CT slice. Slice index 371. Liver. Field of view 360x360 mm.

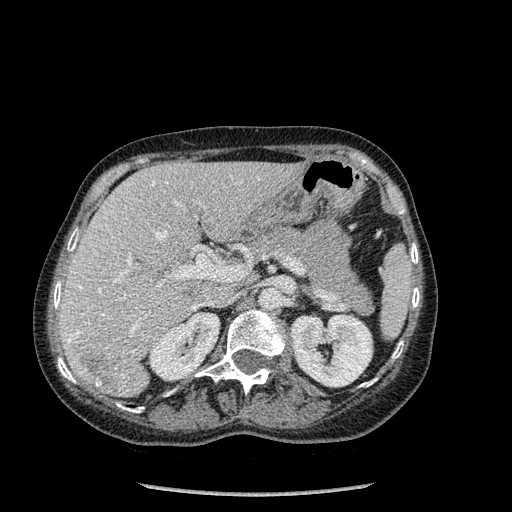

Findings:
* liver: 60,162,303,397
* liver lesion: 182,287,202,298; 83,353,117,391
* kidney: 291,315,371,386; 150,313,219,379
* bone: 53,281,62,308; 411,287,419,307; 195,309,286,394; 58,357,75,383; 410,243,418,263; 359,378,377,387; 116,402,144,412; 67,230,78,251; 395,203,404,213; 392,341,403,359